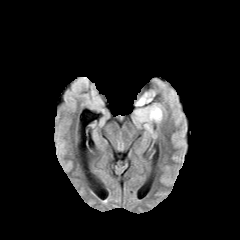
FLAIR MR.
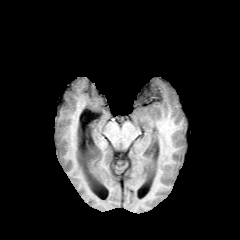
T1-weighted MR image.
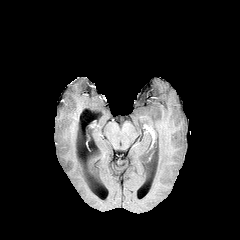
Post-contrast T1-weighted MR image.
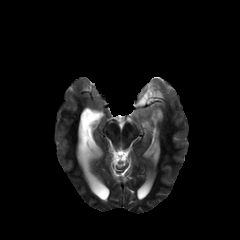
T2-weighted MRI.
Edema: bounding box (134,99,164,123).
Non-enhancing tumor core: bounding box (139,86,154,104).